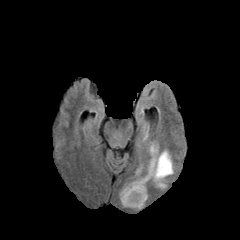
FLAIR MRI.
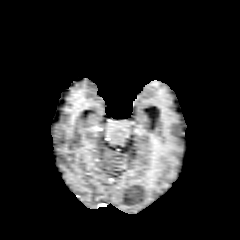
T1-weighted magnetic resonance of the same slice.
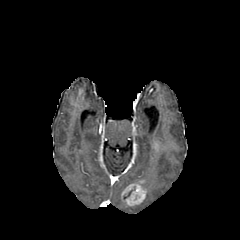
Same slice, post-contrast T1-weighted MRI.
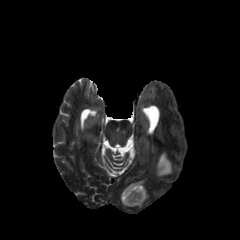
Same slice, T2-weighted MRI.
Segmented structures:
• edema: bbox(149, 151, 173, 180)
• enhancing tumor: bbox(120, 178, 146, 207); bbox(153, 141, 159, 150)